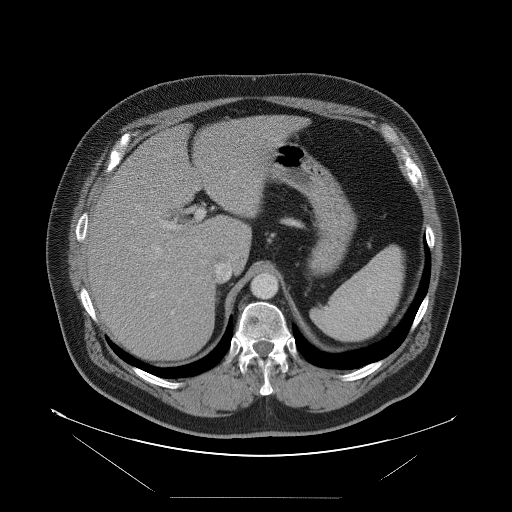
512x512 px; CT scan slice
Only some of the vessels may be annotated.
Hepatic vessel: [151, 256, 154, 258], [152, 245, 162, 253], [171, 311, 173, 313], [160, 221, 175, 228], [145, 249, 148, 252], [150, 292, 155, 297], [196, 209, 204, 218], [182, 239, 184, 241], [114, 286, 116, 288], [132, 220, 134, 223], [165, 272, 167, 273].